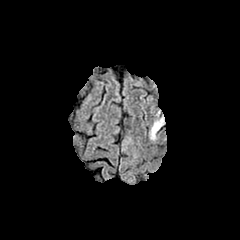
FLAIR MR.
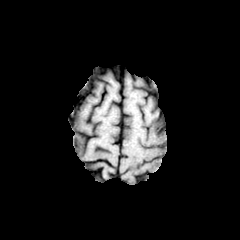
T1-weighted MRI.
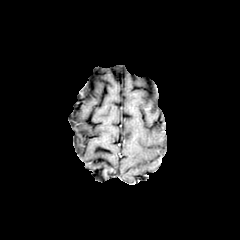
Same slice, post-contrast T1-weighted magnetic resonance.
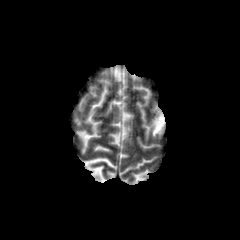
T2-weighted MR image of the same slice.
Image size 240x240 | Brain
Annotated regions:
- edema: box(150, 112, 164, 139)